FLAIR MR image.
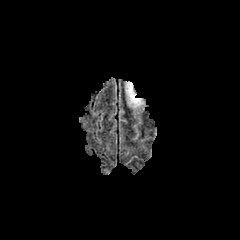
T1-weighted magnetic resonance.
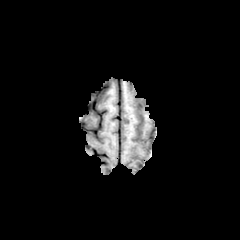
Post-contrast T1-weighted MRI.
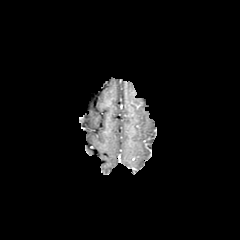
T2-weighted MR image.
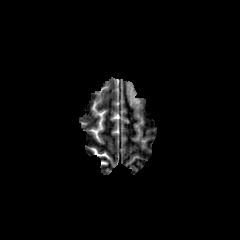
240x240 px
edema:
  - 126 84 141 109